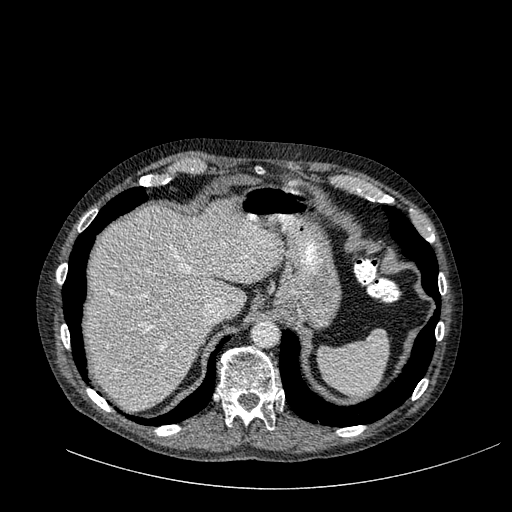 Computed tomography
The liver is at [86,199,281,409].